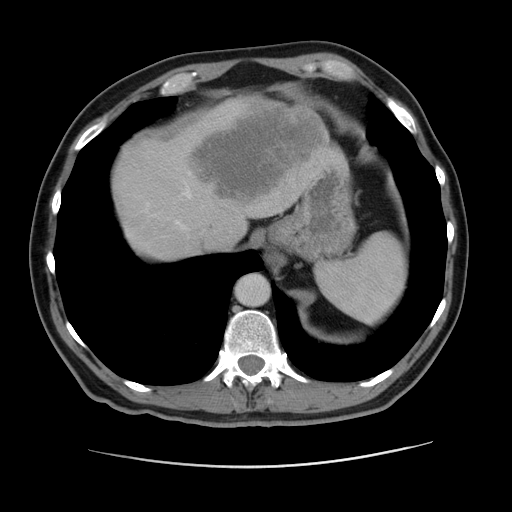 Image size 512x512. CT image. Liver: bounding box bbox(112, 100, 335, 257).
Hepatic lesion: bounding box bbox(188, 103, 325, 202).